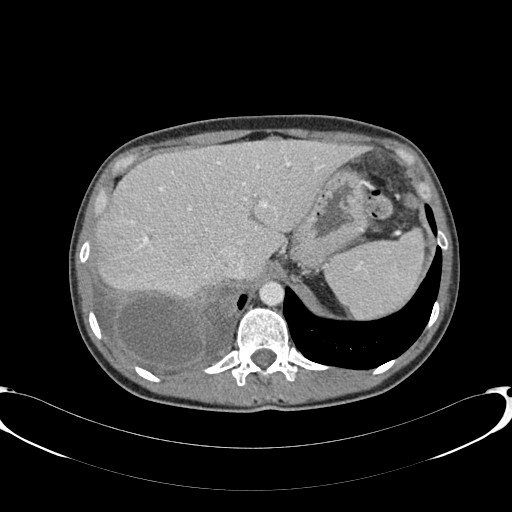

CT
Liver — region(96, 140, 368, 296).